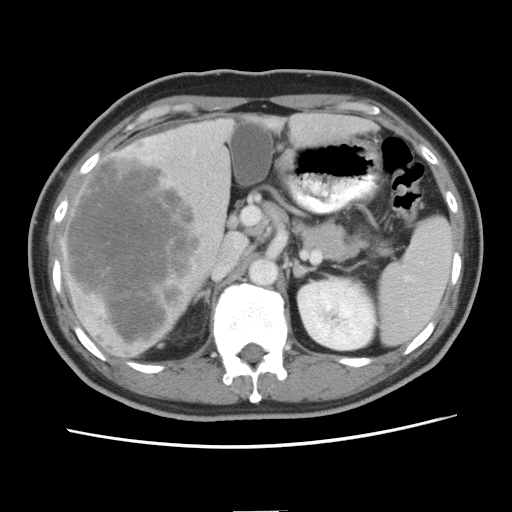 Computed tomography

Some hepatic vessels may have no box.
The liver tumor is at 65:156:201:345.